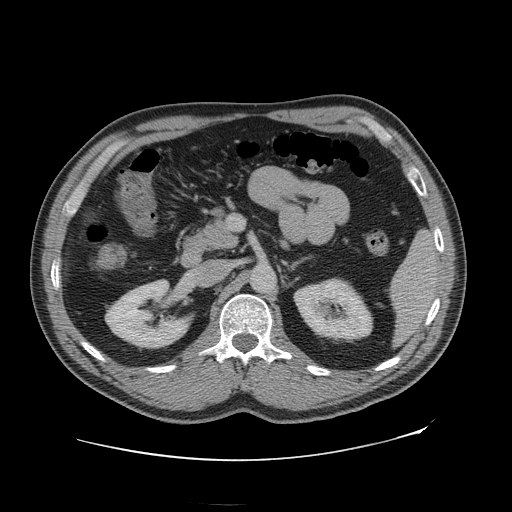
Computed tomography
The colon tumor appears at 97, 246, 126, 268.